Computed tomography. Field of view 330x330 mm. Slice 343/630. 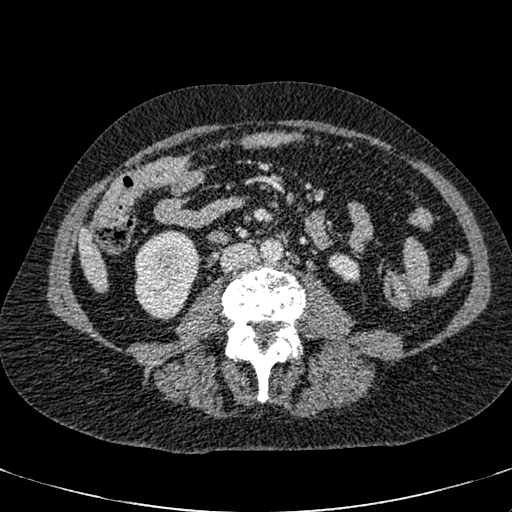

liver: (77, 228, 107, 289) | kidney: (329, 255, 351, 277), (135, 231, 198, 318)